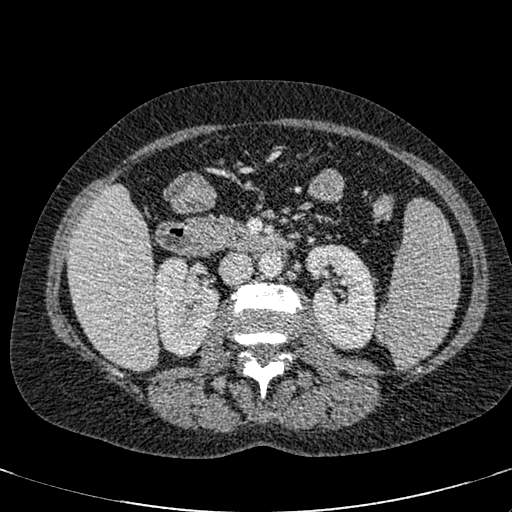 Image size 512x512; CT image
Kidney — (x1=306, y1=245, x2=374, y2=348), (x1=155, y1=258, x2=218, y2=356).
Liver — (x1=67, y1=185, x2=157, y2=369).